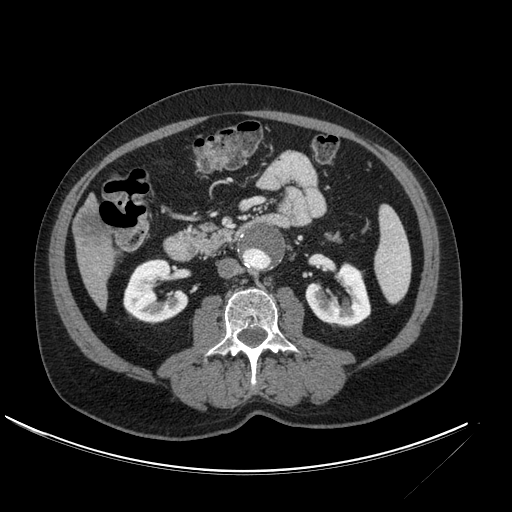
Abdomen | Computed tomography
liver:
  - region(85, 192, 96, 202)
  - region(76, 242, 114, 311)
kidney:
  - region(306, 265, 369, 324)
  - region(124, 260, 186, 321)
hepatic_lesion:
  - region(73, 199, 112, 250)